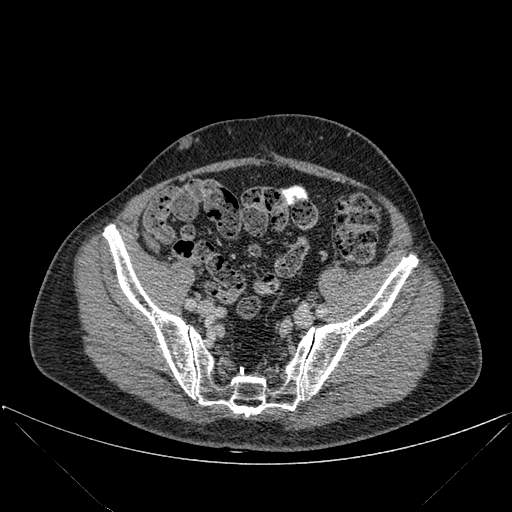

Image size 512x512. CT slice. Bone at box(103, 224, 417, 416).